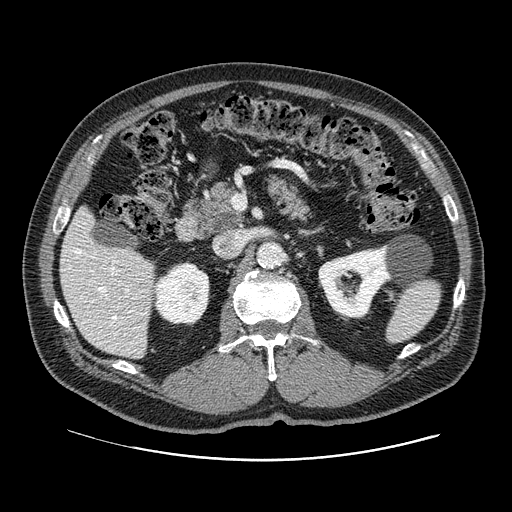

CT slice; Image size 512x512; Abdomen

The pancreatic tumor is at 214, 208, 239, 229. 2 pancreas regions appear at 261, 176, 313, 223; 195, 183, 245, 234.